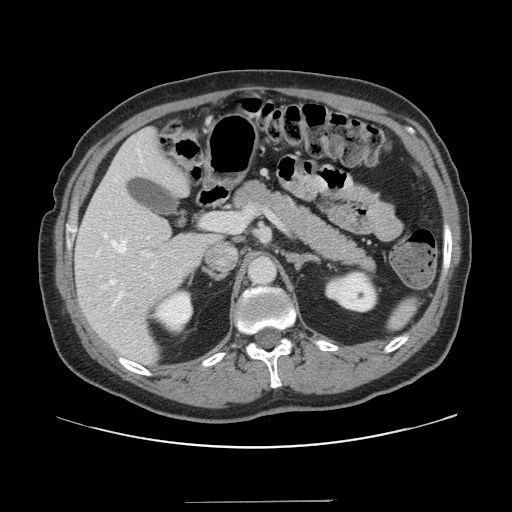
CT image | Liver

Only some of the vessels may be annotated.
Annotated regions:
* hepatic vessel: [111,239,125,252], [113,303,114,305], [202,214,245,231], [104,234,107,237], [109,280,115,284], [115,292,122,302], [141,252,151,256], [246,210,251,216]